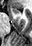 MRI slice. {"anterior_hippocampus": ["(12,8,19,13)"]}